Brain, Slice 84/155
FLAIR MRI.
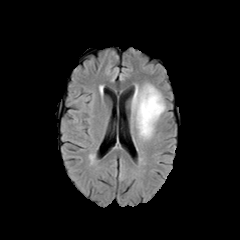
T1-weighted MRI.
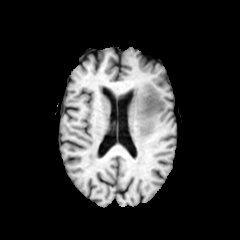
Post-contrast T1-weighted MRI.
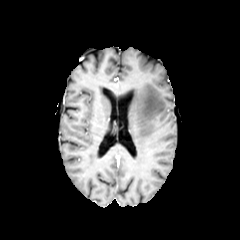
T2-weighted MR image.
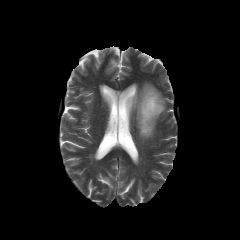
The edema lies within 132, 84, 165, 138.